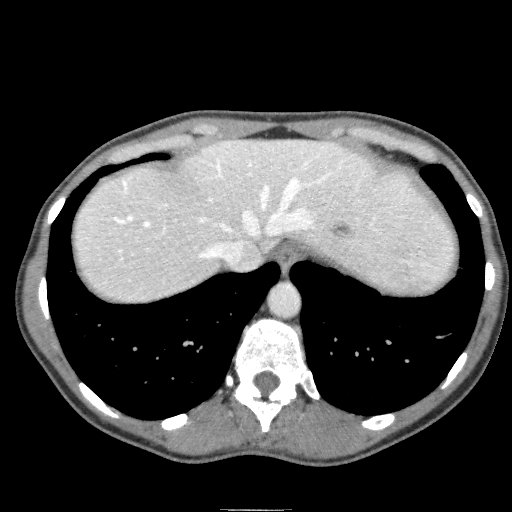 512x512 px, Abdomen, CT
The liver is at rect(74, 138, 455, 304). The hepatic lesion is at rect(330, 222, 351, 238).